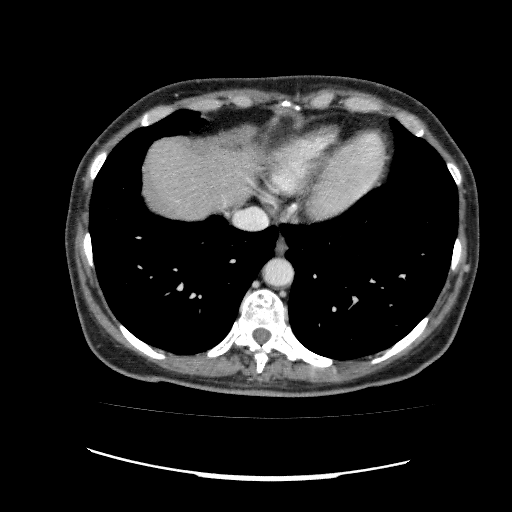

CT image
The liver appears at l=144, t=138, r=261, b=220.